Slice index 13
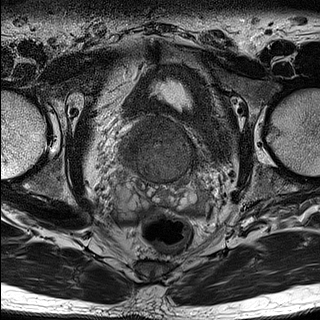
T2-weighted magnetic resonance.
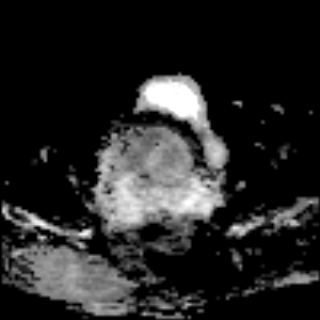
Same slice, ADC MR.
<segmentation>
  <prostate_transition_zone>128 121 191 180</prostate_transition_zone>
</segmentation>